Liver. CT slice.

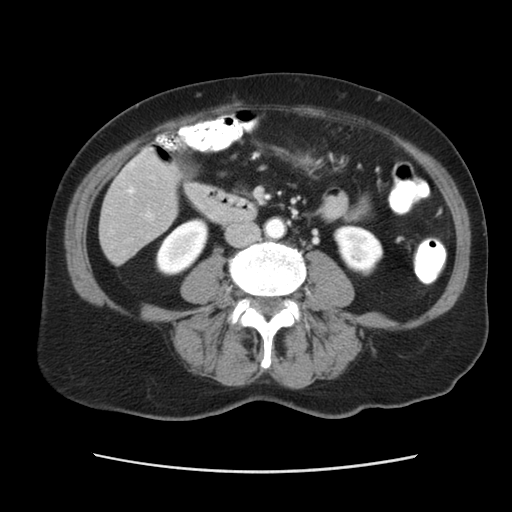

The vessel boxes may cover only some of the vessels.
hepatic vessel: region(147, 214, 151, 217); region(129, 190, 132, 193)